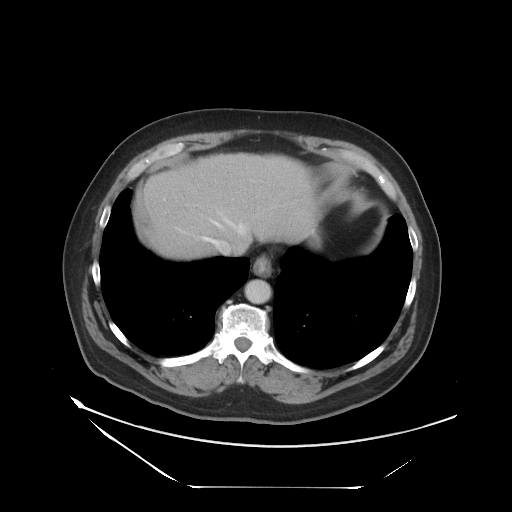
CT scan slice
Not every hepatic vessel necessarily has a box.
* hepatic vessel: 226 220 232 224, 200 214 206 220, 209 218 222 228, 175 227 217 244